Image width 400 mm | CT | Abdomen

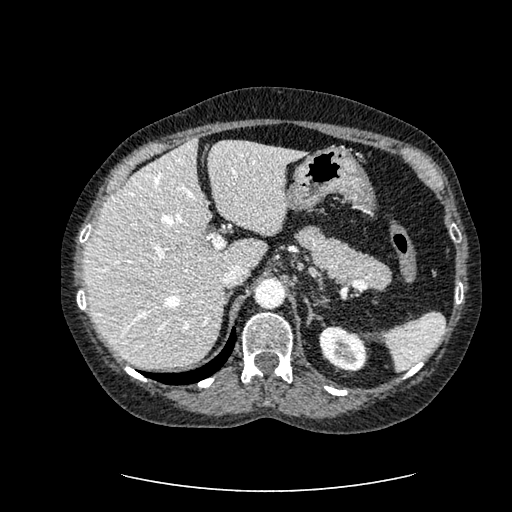 kidney: (320,327,365,370) | liver: (84,138,266,367), (207,140,307,233)